Field of view 240x240 mm. Head. 240x240 px.
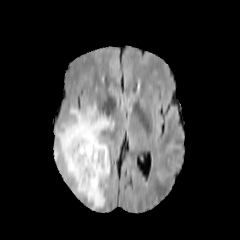
FLAIR magnetic resonance.
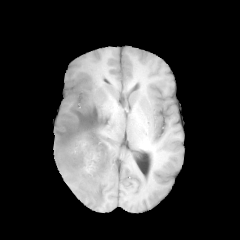
T1-weighted magnetic resonance.
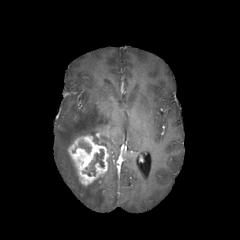
Post-contrast T1-weighted MR of the same slice.
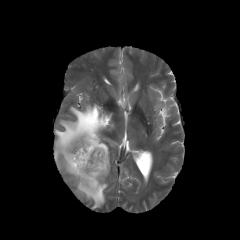
Same slice, T2-weighted MR.
enhancing tumor: rect(68, 135, 108, 185) | edema: rect(53, 103, 113, 209) | non-enhancing tumor core: rect(86, 148, 104, 176); rect(79, 142, 91, 153)